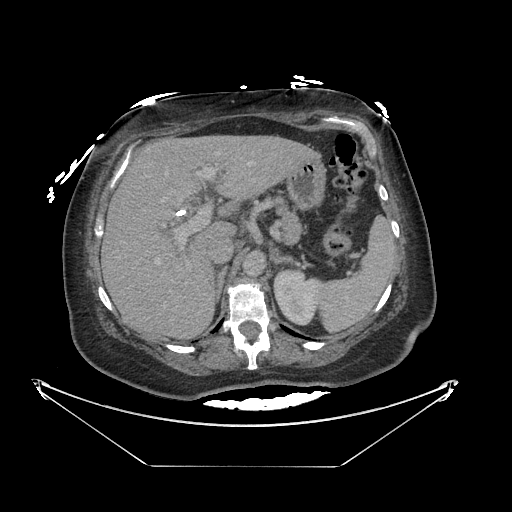
CT scan slice
<segmentation>
  <pancreas><box>276,199,300,243</box></pancreas>
</segmentation>